Slice 57/155
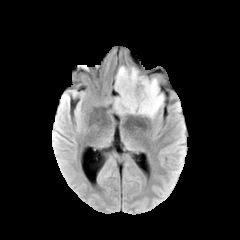
FLAIR MRI.
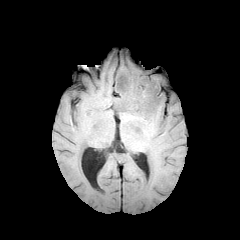
Same slice, T1-weighted magnetic resonance.
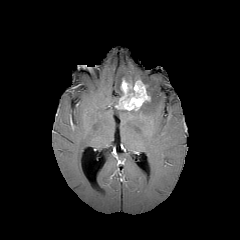
Same slice, post-contrast T1-weighted MR.
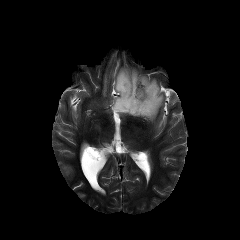
T2-weighted MR.
Enhancing tumor at <box>115,78,150,110</box>.
Non-enhancing tumor core at <box>112,70,153,115</box>.
Edema at <box>140,76,163,118</box>, <box>116,67,137,81</box>.